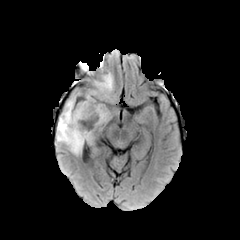
FLAIR MRI.
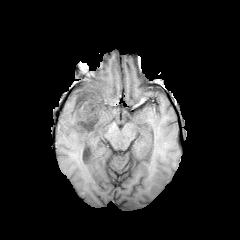
T1-weighted magnetic resonance.
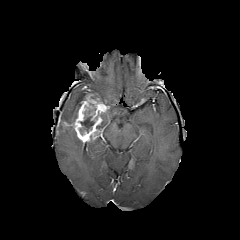
Post-contrast T1-weighted MR.
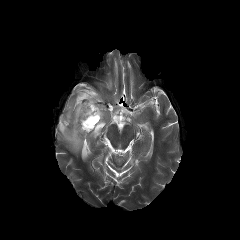
T2-weighted MR image.
Head
{"edema": ["<bbox>60, 96, 75, 123</bbox>", "<bbox>56, 121, 83, 153</bbox>", "<bbox>94, 73, 113, 100</bbox>", "<bbox>102, 108, 111, 123</bbox>"], "enhancing_tumor": ["<bbox>59, 89, 107, 143</bbox>"], "non-enhancing_tumor_core": ["<bbox>80, 116, 93, 131</bbox>", "<bbox>74, 92, 87, 121</bbox>", "<bbox>91, 95, 107, 105</bbox>"]}